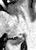
Magnetic resonance. The posterior hippocampus appears at l=14, t=34, r=24, b=43.